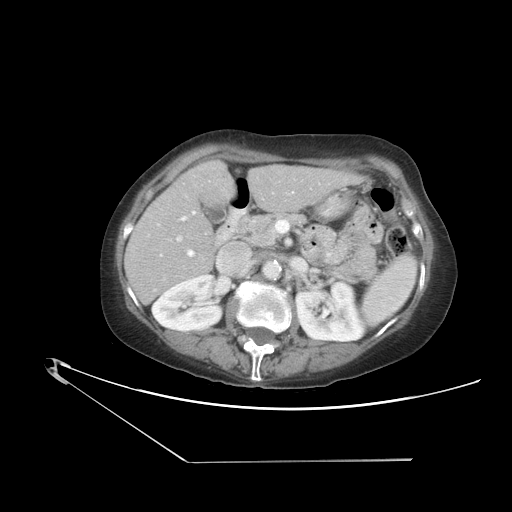
CT slice. Liver. 512x512.

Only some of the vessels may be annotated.
<segmentation>
  <hepatic_vessel>region(192, 211, 195, 214); region(188, 250, 193, 256); region(157, 223, 159, 225); region(181, 216, 186, 220); region(160, 254, 161, 256); region(288, 191, 293, 194); region(177, 236, 181, 240)</hepatic_vessel>
</segmentation>